FLAIR MR image.
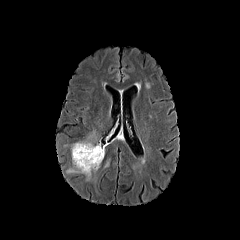
T1-weighted MRI.
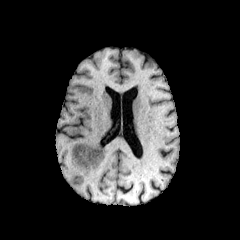
Post-contrast T1-weighted MRI.
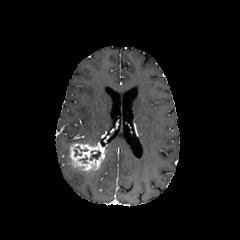
T2-weighted MR image.
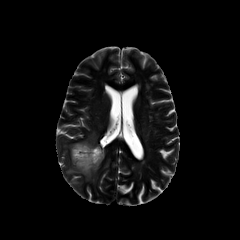
240x240
Edema: l=76, t=131, r=96, b=145; l=66, t=163, r=95, b=181.
Non-enhancing tumor core: l=89, t=151, r=100, b=160.
Enhancing tumor: l=69, t=142, r=107, b=172.